Slice 76/155. Field of view 240 mm wide, 1.00 mm slice spacing.
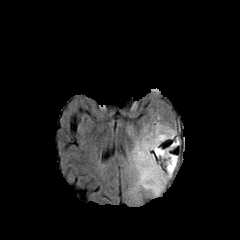
FLAIR MR.
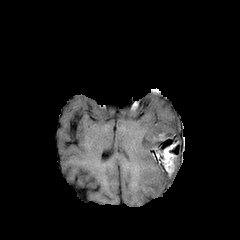
T1-weighted MR image.
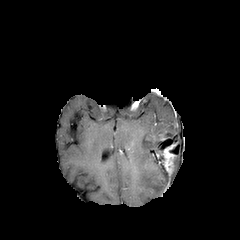
Same slice, post-contrast T1-weighted MRI.
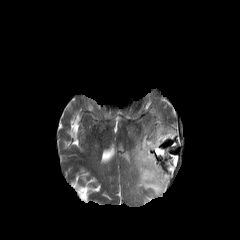
T2-weighted MR.
The non-enhancing tumor core is at 154, 145, 165, 154. The enhancing tumor is located at 161, 144, 175, 175. The edema is located at 127, 114, 179, 200.